Image width 37 mm | 37x48 | MR image | Slice index 25 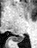
The posterior hippocampus is at [14,34,25,42].